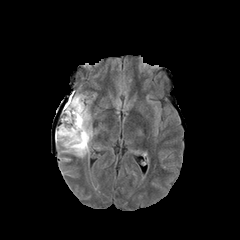
FLAIR MR.
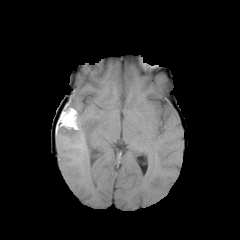
T1-weighted MR.
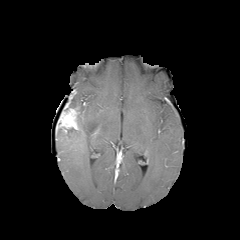
Same slice, post-contrast T1-weighted MR image.
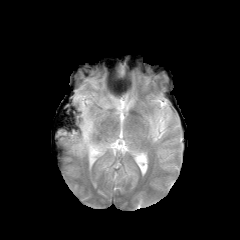
T2-weighted magnetic resonance.
Image size 240x240; Brain
The edema is located at x1=55 y1=90 x2=97 y2=157. The non-enhancing tumor core lies within x1=57 y1=99 x2=76 y2=131. The enhancing tumor is located at x1=60 y1=108 x2=76 y2=129.